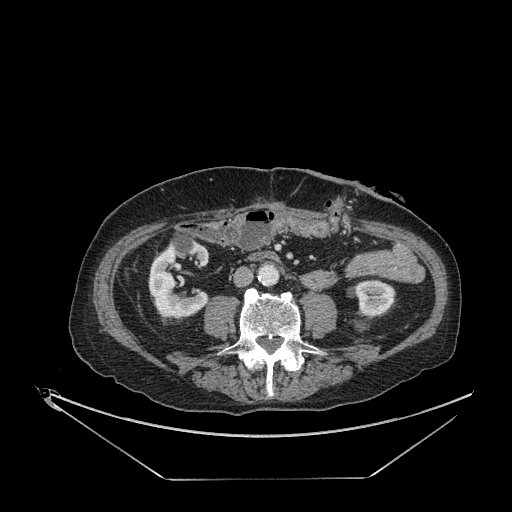

Abdomen, CT slice

3 kidney regions are located at box(190, 242, 208, 265); box(149, 245, 207, 317); box(355, 280, 394, 317).